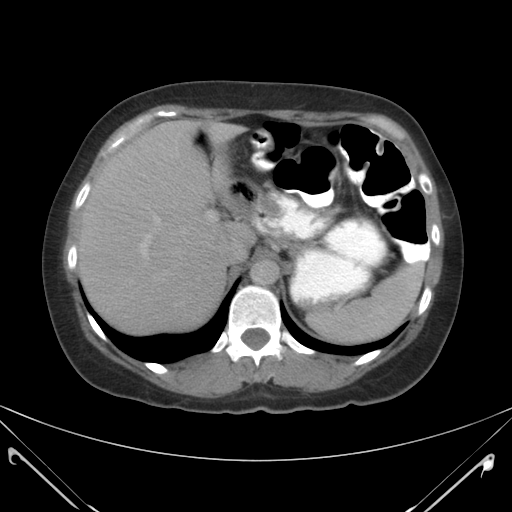 Computed tomography

Segmented structures:
* spleen: x1=308, y1=265, x2=421, y2=345